FLAIR MR.
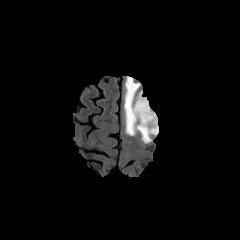
T1-weighted MR image.
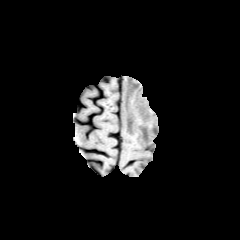
Post-contrast T1-weighted MR image.
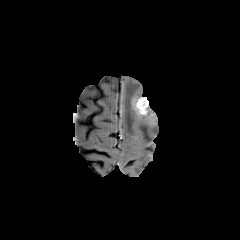
T2-weighted MR.
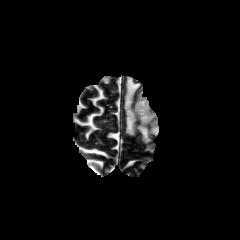
Edema = x1=123 y1=76 x2=158 y2=144.
Enhancing tumor = x1=132 y1=97 x2=155 y2=124.